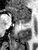 MRI

{
  "posterior_hippocampus": [
    "17 23 25 23"
  ],
  "anterior_hippocampus": [
    "6 6 30 22"
  ]
}